CT

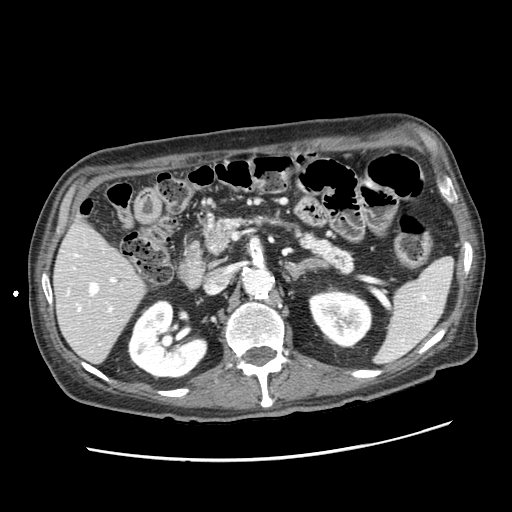

pancreatic_tumor:
  - region(212, 224, 230, 245)
pancreas:
  - region(205, 217, 276, 254)
  - region(284, 225, 352, 271)